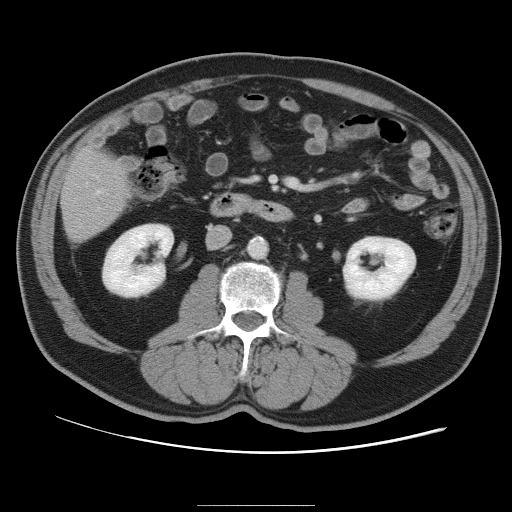

Liver | CT image
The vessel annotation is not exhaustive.
<segmentation>
  <hepatic_vessel>{"x1": 97, "y1": 209, "x2": 99, "y2": 210}, {"x1": 96, "y1": 189, "x2": 104, "y2": 194}</hepatic_vessel>
</segmentation>